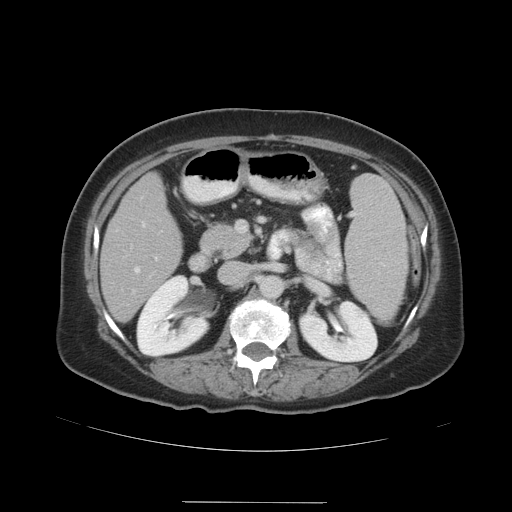

CT
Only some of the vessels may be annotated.
{"hepatic_vessel": ["x1=143, y1=223, x2=144, y2=226", "x1=132, y1=290, x2=134, y2=293", "x1=155, y1=257, x2=157, y2=259", "x1=135, y1=267, x2=139, y2=272"]}